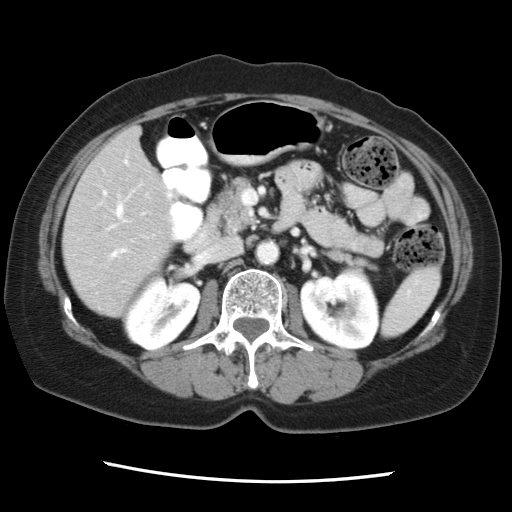 Liver; Computed tomography; 512x512 px
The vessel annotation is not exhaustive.
Annotated regions:
- hepatic vessel: [107, 255, 112, 260], [118, 246, 125, 255], [115, 202, 121, 215], [98, 200, 103, 204]